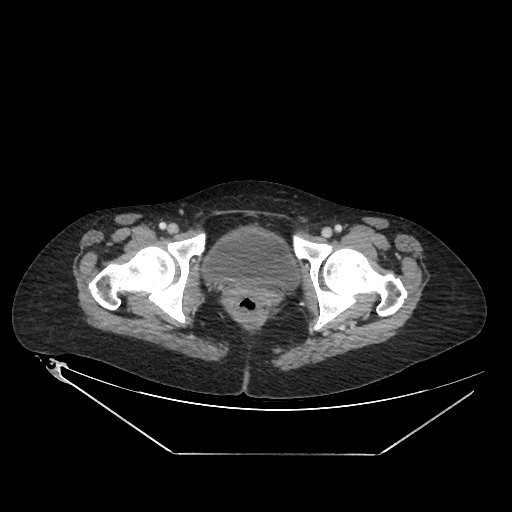
CT image | Lower abdomen
Annotated regions:
* urinary bladder: [200,228,302,293]